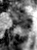

MRI slice
{"anterior_hippocampus": ["(9,10,31,22)"], "posterior_hippocampus": ["(19,23,31,30)"]}